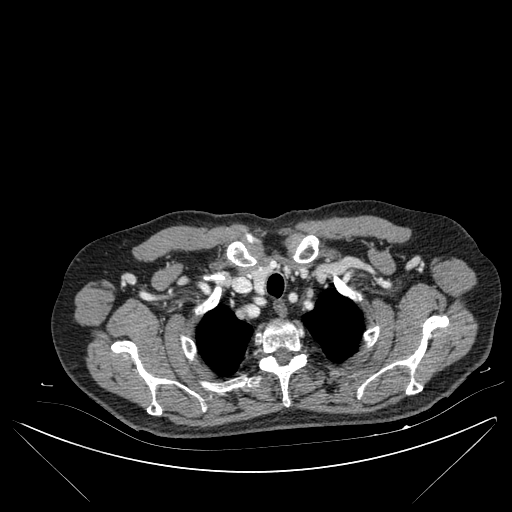 Thorax | 512x512 | CT
<segmentation>
  <bone>[357, 316, 448, 398], [256, 321, 306, 406], [198, 273, 225, 313], [181, 336, 195, 359], [364, 326, 379, 346], [293, 235, 318, 262], [201, 377, 259, 392], [334, 273, 355, 298], [111, 341, 196, 414], [227, 241, 256, 266], [246, 234, 254, 242]</bone>
  <lung>[267, 277, 283, 296], [196, 305, 252, 374], [303, 289, 363, 362]</lung>
</segmentation>